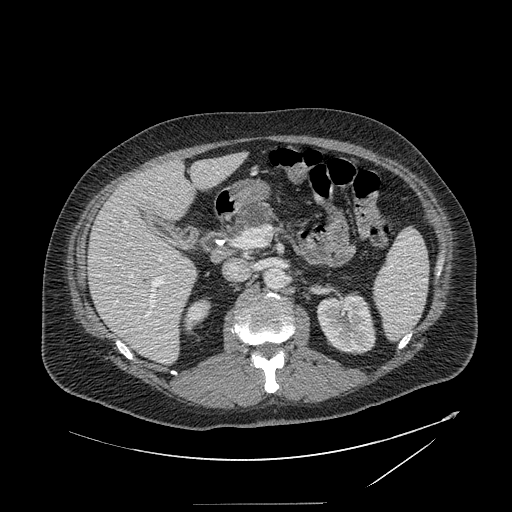

Computed tomography
The pancreas is at <box>232,203,275,237</box>.